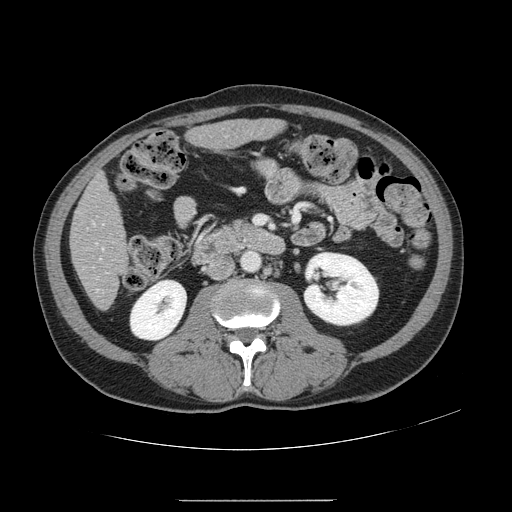 Abdomen. CT slice. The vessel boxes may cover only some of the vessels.
2 hepatic vessel regions appear at region(102, 248, 103, 249); region(93, 222, 94, 224).